FLAIR MR.
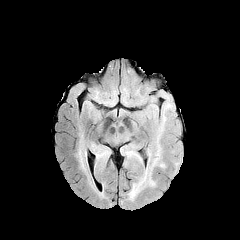
T1-weighted MR.
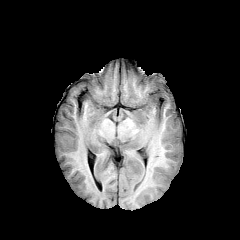
Post-contrast T1-weighted MRI.
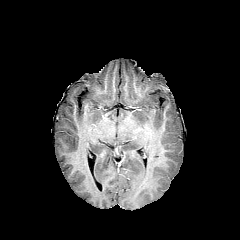
T2-weighted MRI.
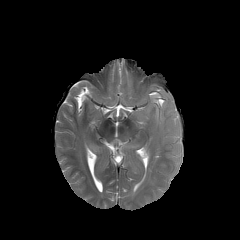
Brain
Edema: (91,142,105,162).